Head | Slice 117/155 | 240x240
FLAIR magnetic resonance.
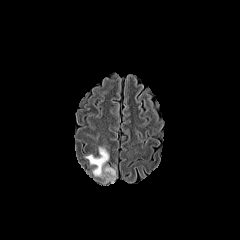
T1-weighted MRI.
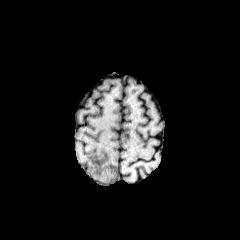
Post-contrast T1-weighted magnetic resonance.
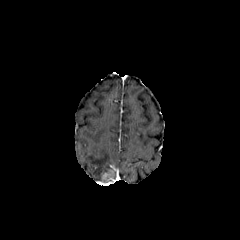
T2-weighted MRI.
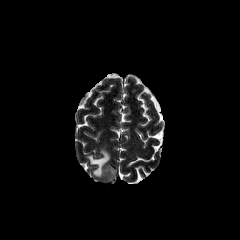
The edema lies within {"x1": 85, "y1": 147, "x2": 110, "y2": 175}. The enhancing tumor is at {"x1": 101, "y1": 169, "x2": 114, "y2": 183}.